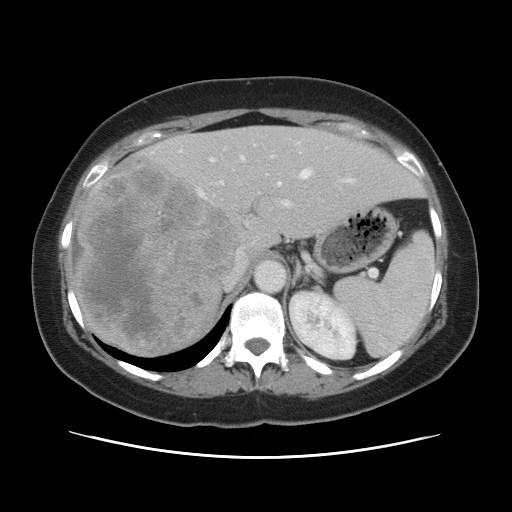 Liver; Computed tomography

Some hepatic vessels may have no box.
The liver tumor is at {"x1": 77, "y1": 157, "x2": 241, "y2": 351}. 14 hepatic vessel regions are located at {"x1": 211, "y1": 159, "x2": 214, "y2": 161}, {"x1": 280, "y1": 200, "x2": 292, "y2": 206}, {"x1": 296, "y1": 141, "x2": 299, "y2": 143}, {"x1": 278, "y1": 182, "x2": 280, "y2": 185}, {"x1": 240, "y1": 156, "x2": 243, "y2": 160}, {"x1": 224, "y1": 246, "x2": 246, "y2": 289}, {"x1": 270, "y1": 156, "x2": 273, "y2": 157}, {"x1": 246, "y1": 222, "x2": 247, "y2": 225}, {"x1": 301, "y1": 169, "x2": 311, "y2": 177}, {"x1": 198, "y1": 190, "x2": 203, "y2": 193}, {"x1": 345, "y1": 178, "x2": 355, "y2": 183}, {"x1": 219, "y1": 181, "x2": 223, "y2": 184}, {"x1": 248, "y1": 237, "x2": 256, "y2": 244}, {"x1": 258, "y1": 192, "x2": 259, "y2": 193}.